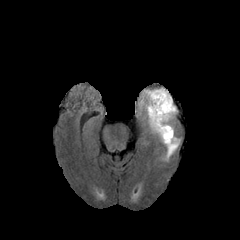
FLAIR MR image.
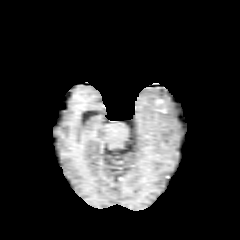
T1-weighted MR.
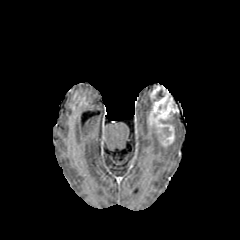
Same slice, post-contrast T1-weighted magnetic resonance.
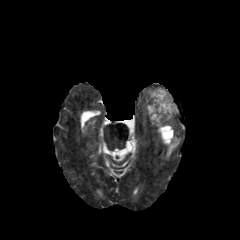
T2-weighted MR image of the same slice.
Brain, 240x240
Edema: (164, 138, 180, 160), (139, 89, 151, 114).
Enhancing tumor: (148, 87, 178, 146).